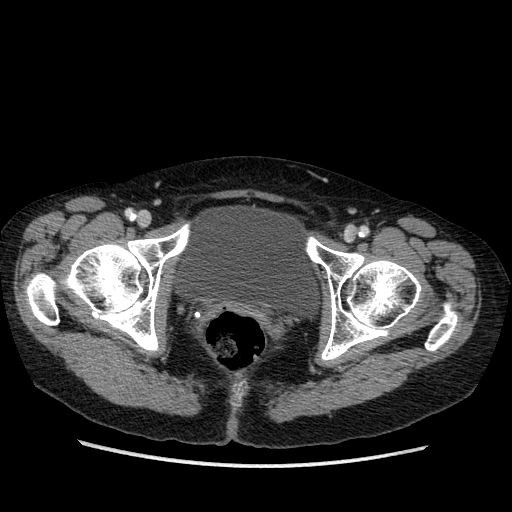
CT image
The urinary bladder appears at x1=172, y1=205, x2=323, y2=321.